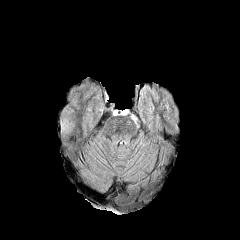
FLAIR MRI.
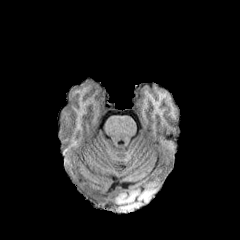
T1-weighted MR.
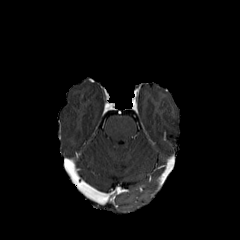
Post-contrast T1-weighted MR.
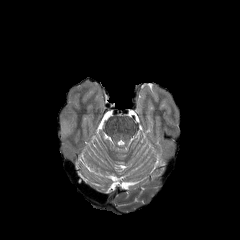
T2-weighted MR.
The edema appears at x1=61, y1=118, x2=73, y2=131.